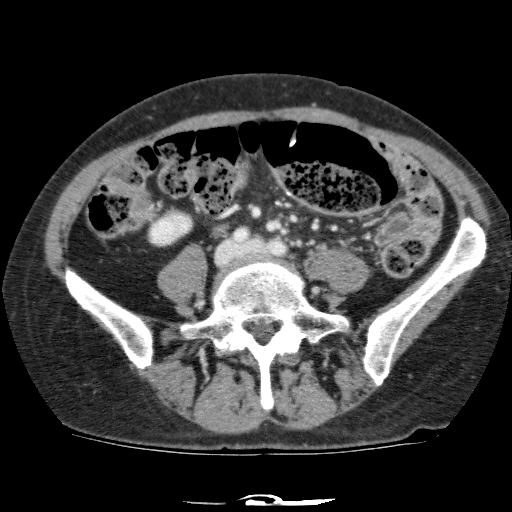 Computed tomography. 512x512 px. Abdomen.

The kidney is located at left=151, top=215, right=189, bottom=242.